Slice index 65, Head
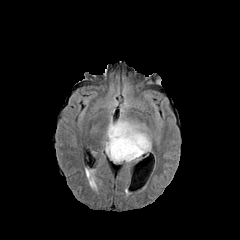
FLAIR MRI.
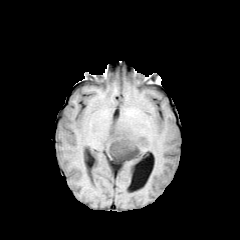
T1-weighted MRI of the same slice.
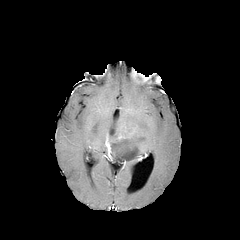
Post-contrast T1-weighted magnetic resonance of the same slice.
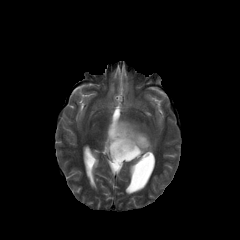
Same slice, T2-weighted MRI.
<segmentation>
  <edema>(103,85,152,155)</edema>
  <non-enhancing_tumor_core>(111,136,145,163)</non-enhancing_tumor_core>
  <enhancing_tumor>(139,142,146,153), (105,132,140,159)</enhancing_tumor>
</segmentation>